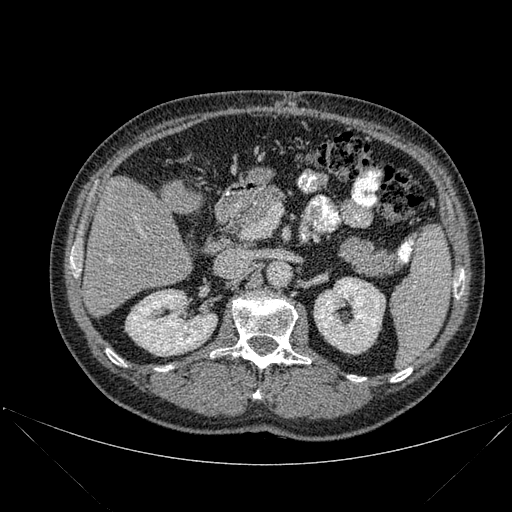
Image size 512x512. CT.
Bone = [x1=210, y1=350, x2=221, y2=357], [x1=70, y1=256, x2=79, y2=275], [x1=156, y1=365, x2=172, y2=371], [x1=390, y1=367, x2=412, y2=381], [x1=106, y1=348, x2=125, y2=365], [x1=253, y1=390, x2=260, y2=398], [x1=347, y1=375, x2=365, y2=381], [x1=454, y1=271, x2=463, y2=298], [x1=224, y1=294, x2=311, y2=368].
Kidney = [x1=314, y1=277, x2=385, y2=353], [x1=125, y1=289, x2=216, y2=355].
Liver = [x1=84, y1=176, x2=199, y2=315].